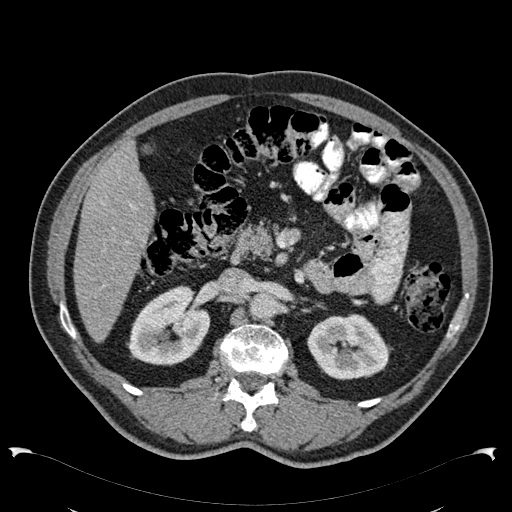
CT image.
Kidney: bounding box <bbox>128, 286, 212, 364</bbox>, <bbox>307, 314, 388, 379</bbox>.
Liver: bounding box <bbox>75, 138, 154, 343</bbox>.